FLAIR magnetic resonance.
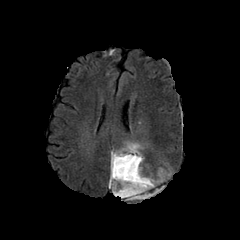
T1-weighted MRI.
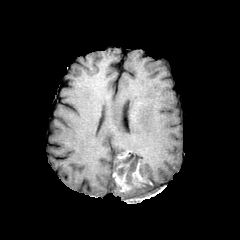
Post-contrast T1-weighted magnetic resonance.
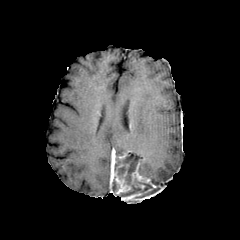
T2-weighted MRI.
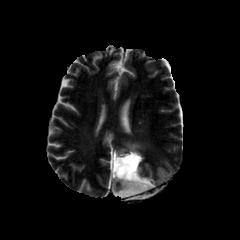
2 non-enhancing tumor core regions are located at 112 179 120 192, 115 151 156 198. 3 enhancing tumor regions are located at 133 172 155 187, 123 193 141 199, 109 152 130 194. The edema appears at 116 142 158 184.